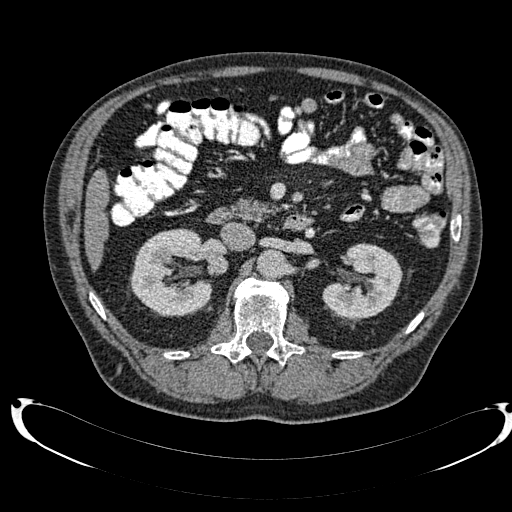
Abdomen; CT slice

2 kidney regions are located at box(131, 229, 229, 316); box(322, 243, 402, 319). The liver is at box(84, 168, 107, 268).